CT. 512x512. Abdomen. 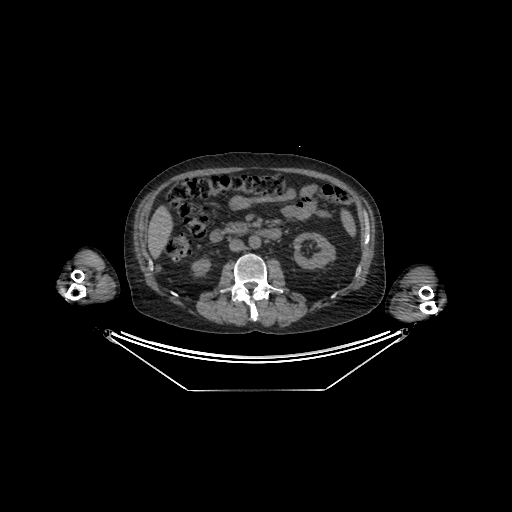

<segmentation>
  <kidney>bbox(293, 232, 335, 269); bbox(191, 257, 211, 276)</kidney>
  <liver>bbox(148, 206, 172, 258)</liver>
</segmentation>